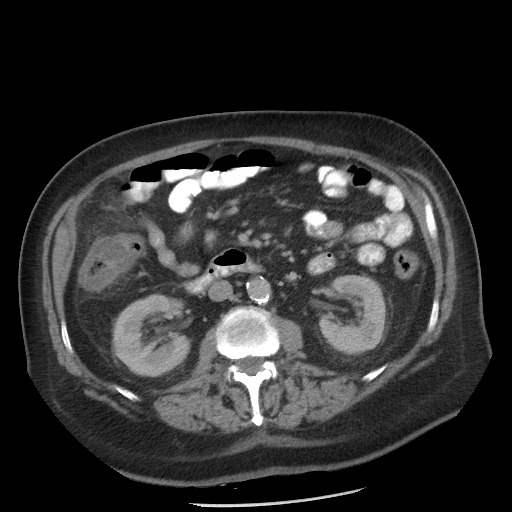

CT
{"colon_tumor": [{"x1": 79, "y1": 235, "x2": 145, "y2": 291}]}